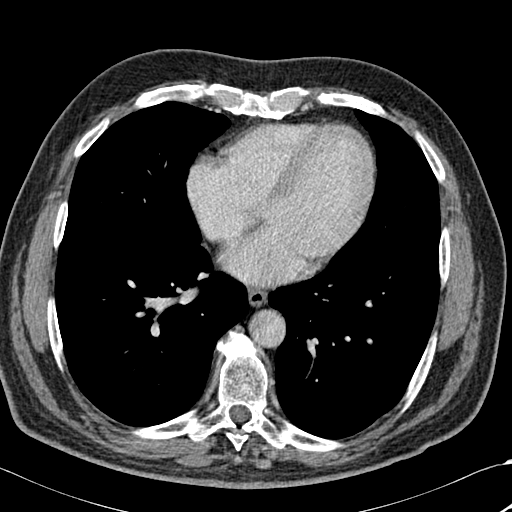

Thorax | 512x512 | CT slice
Lung — 55:101:249:426, 268:109:440:439.
Bone — 416:134:444:181, 135:332:339:451, 47:300:61:362, 406:338:435:405, 75:119:108:156, 136:83:383:118, 53:203:67:246, 439:229:450:281.